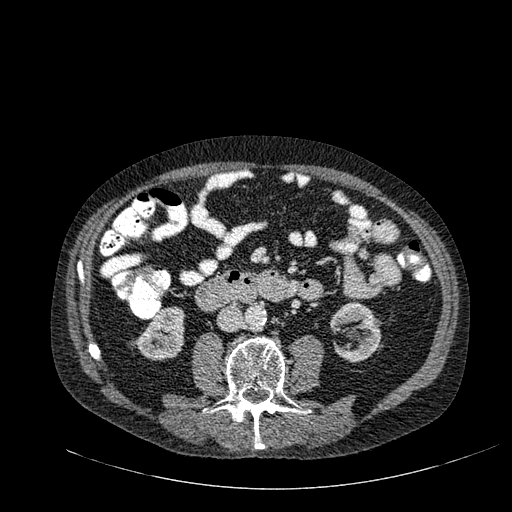 CT slice

2 kidney regions are bounded by [x1=329, y1=302, x2=382, y2=362], [x1=133, y1=306, x2=185, y2=360].